CT scan slice | Abdomen
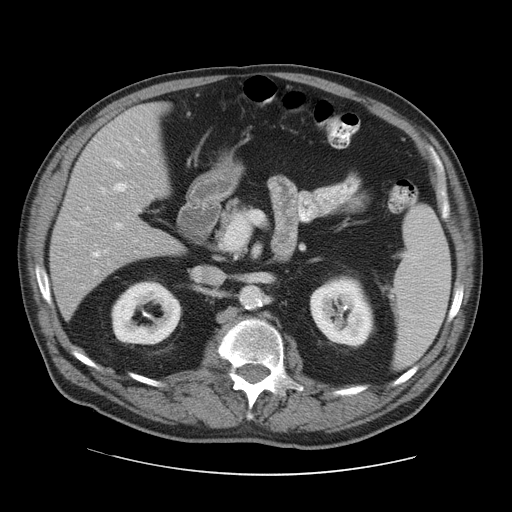
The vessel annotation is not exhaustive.
8 hepatic vessel regions are located at bbox=[114, 183, 125, 190]; bbox=[102, 188, 104, 190]; bbox=[142, 149, 144, 152]; bbox=[104, 250, 106, 252]; bbox=[116, 223, 120, 228]; bbox=[94, 252, 98, 255]; bbox=[95, 271, 96, 273]; bbox=[108, 159, 120, 166].